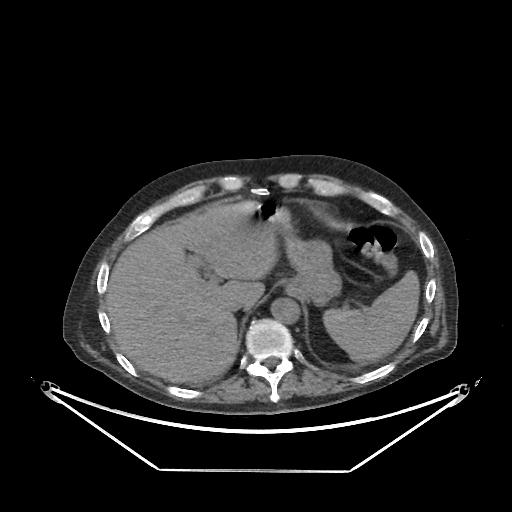 512x512, Computed tomography

The liver is bounded by (99,201,281,382).